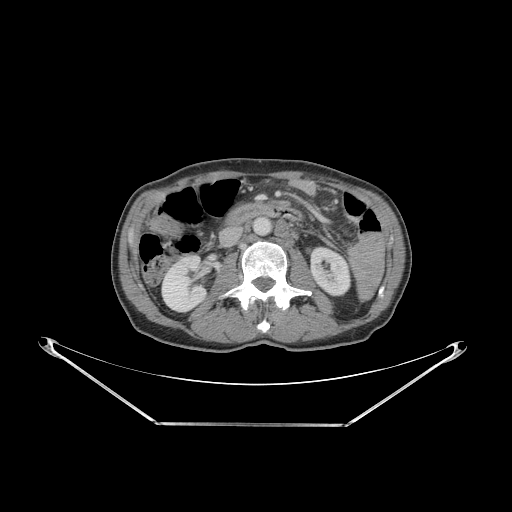 Abdomen. CT slice. 2 kidney regions are located at (left=162, top=256, right=205, bottom=311), (left=311, top=248, right=349, bottom=294). 2 bone regions appear at (left=258, top=320, right=269, bottom=332), (left=224, top=242, right=311, bottom=309).